FLAIR MR image.
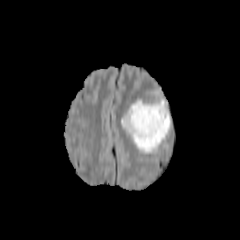
T1-weighted MRI.
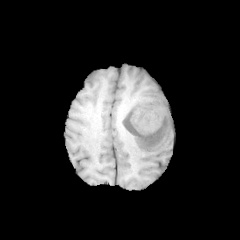
Post-contrast T1-weighted MR image.
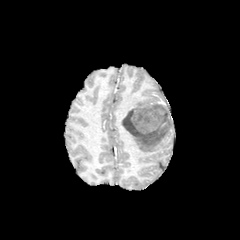
T2-weighted magnetic resonance.
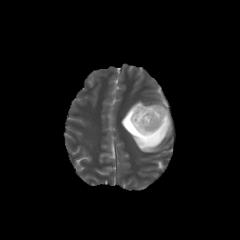
Head
2 edema regions are bounded by region(121, 100, 172, 152); region(121, 99, 151, 123). The non-enhancing tumor core appears at region(122, 103, 169, 139).